CT slice; Slice 37/87; Abdomen; Field of view 392x392 mm 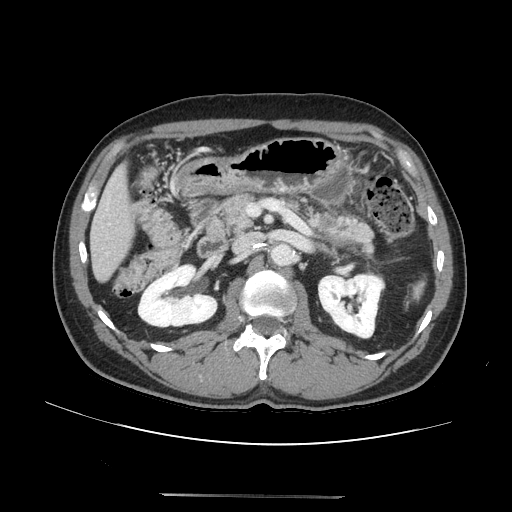
Pancreatic tumor — bbox(317, 214, 350, 236).
Pancreas — bbox(325, 217, 373, 255); bbox(220, 193, 252, 232); bbox(287, 197, 322, 231).